Abdomen | Slice index 230 | Field of view 381x381 mm | CT image

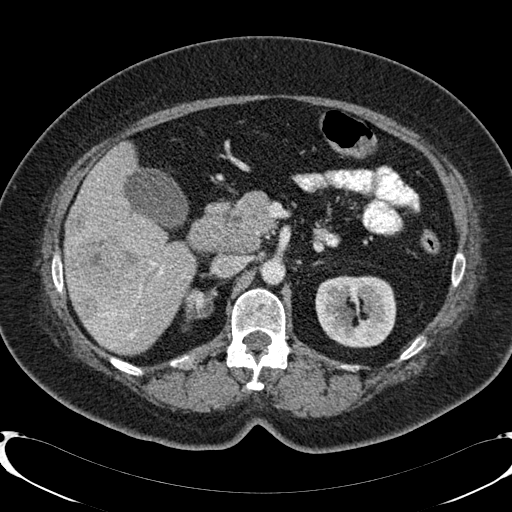
2 kidney regions are bounded by box=[316, 277, 395, 346]; box=[182, 291, 210, 321]. 2 liver lesion regions are bounded by box=[75, 216, 85, 227]; box=[75, 233, 158, 315]. The liver is located at box=[65, 143, 195, 354].